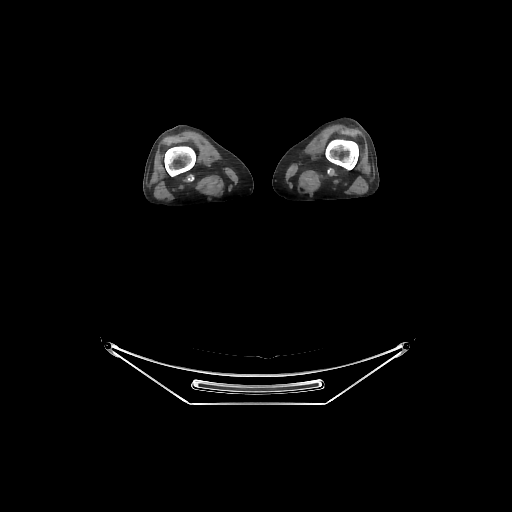

CT scan slice, Image size 512x512
Bone — (164, 146, 195, 176), (325, 139, 358, 169).